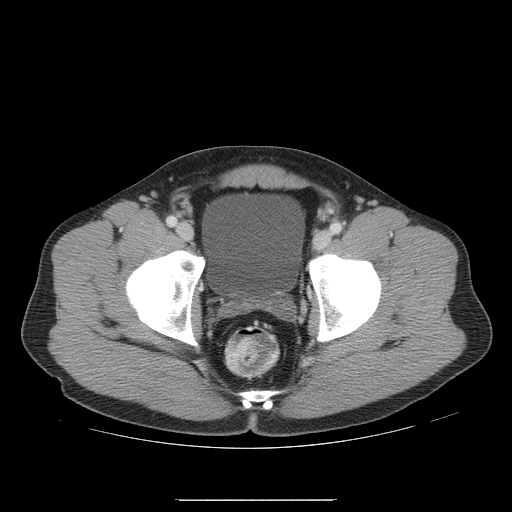
512x512 px; Computed tomography
The colon tumor lies within (226, 339, 257, 371).